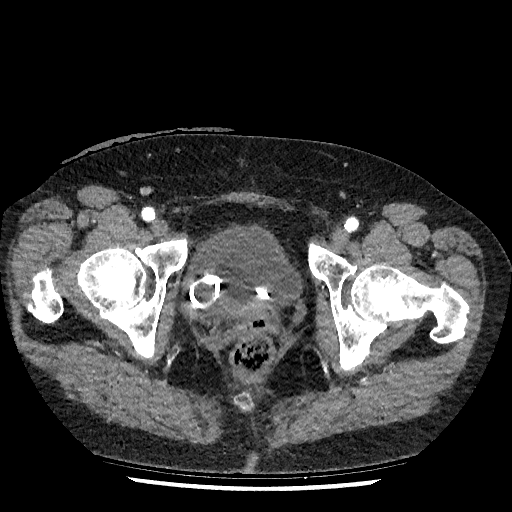
CT image, Image size 512x512
Segmented structures:
* urinary bladder: (178,224,296,326), (198,288,209,301)